Slice 25 of 40; CT

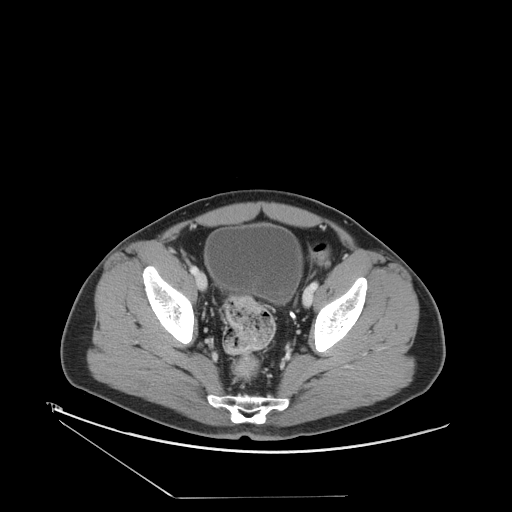 Colon tumor at box=[225, 310, 242, 331]; box=[231, 297, 261, 313].